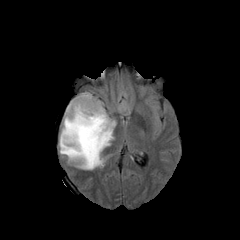
FLAIR magnetic resonance.
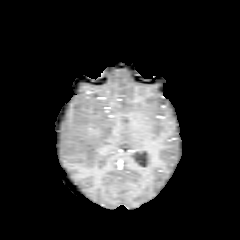
Same slice, T1-weighted MRI.
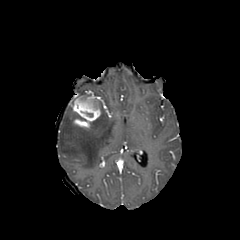
Same slice, post-contrast T1-weighted MRI.
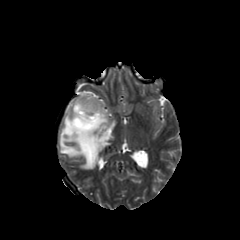
T2-weighted magnetic resonance of the same slice.
<segmentation>
  <edema>box(59, 101, 115, 169)</edema>
  <enhancing_tumor>box(69, 95, 101, 127)</enhancing_tumor>
  <non-enhancing_tumor_core>box(73, 113, 85, 121)</non-enhancing_tumor_core>
</segmentation>